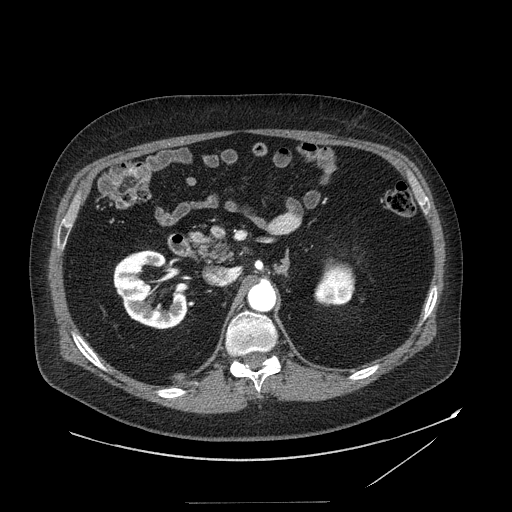

CT slice; 512x512; Abdomen
The pancreas is located at box=[189, 231, 233, 264]. The pancreatic tumor is bounded by box=[215, 239, 228, 255].